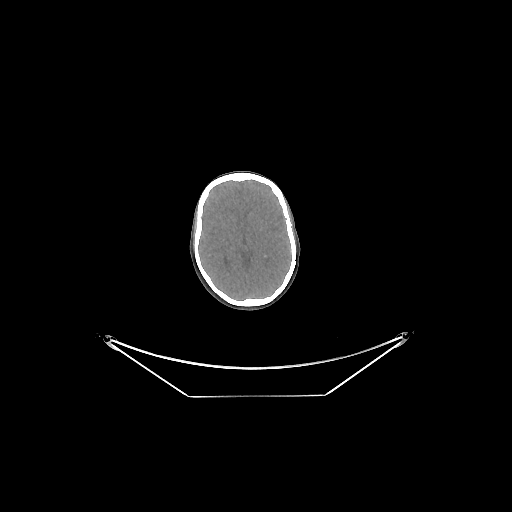 512x512. CT slice.

The brain lies within box=[198, 180, 291, 300].